Liver, Image width 367 mm, CT image 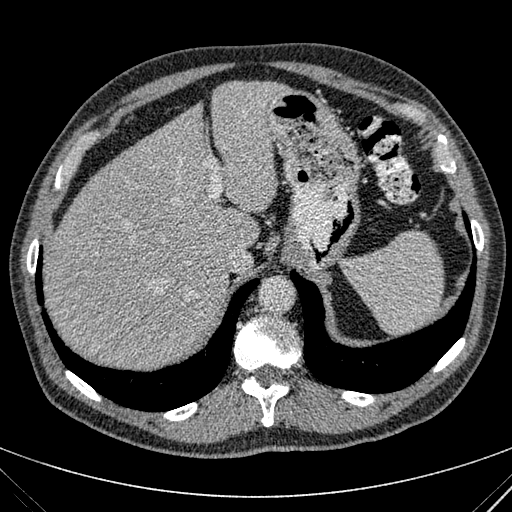

Liver at {"x1": 44, "y1": 82, "x2": 286, "y2": 367}.